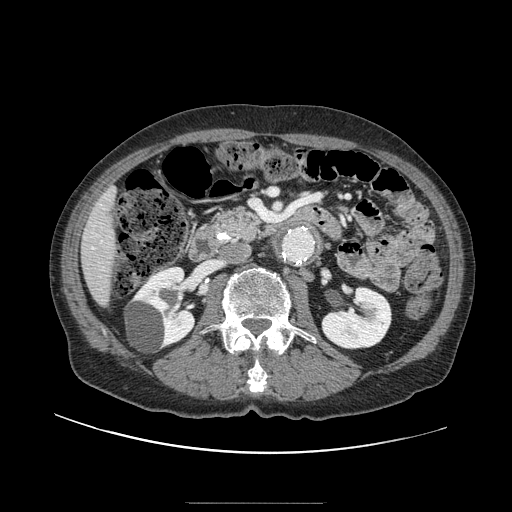 CT slice
The pancreas is located at [x1=203, y1=208, x2=266, y2=242].